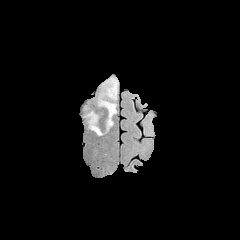
FLAIR magnetic resonance.
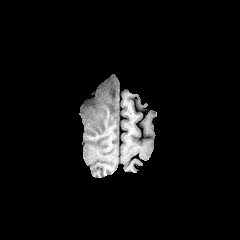
T1-weighted MR image.
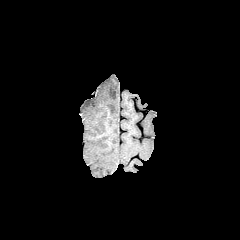
Post-contrast T1-weighted magnetic resonance.
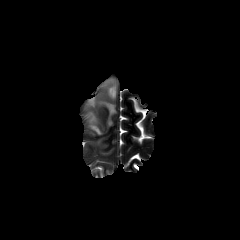
T2-weighted MR.
Brain
<segmentation>
  <edema>(left=85, top=114, right=109, bottom=135), (left=97, top=77, right=117, bottom=126)</edema>
</segmentation>